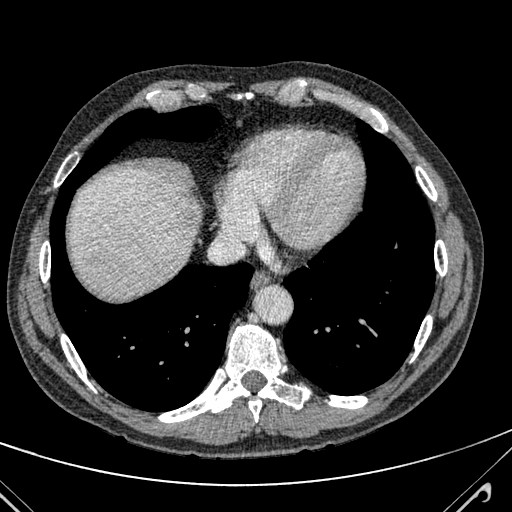 Liver. CT image. <segmentation>
  <liver>68 167 201 296</liver>
  <hepatic_lesion>178 208 196 226</hepatic_lesion>
</segmentation>